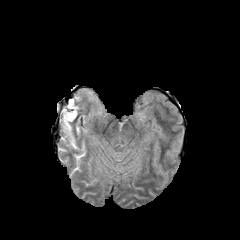
FLAIR magnetic resonance.
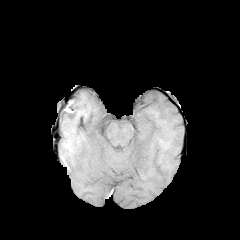
T1-weighted MR image of the same slice.
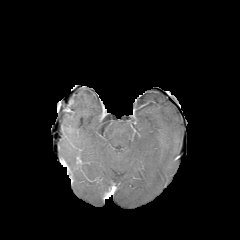
Same slice, post-contrast T1-weighted MRI.
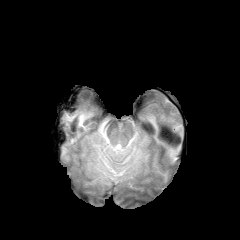
Same slice, T2-weighted magnetic resonance.
240x240 px
4 edema regions are located at <bbox>62, 100, 86, 148</bbox>, <bbox>109, 152, 121, 157</bbox>, <bbox>93, 142, 112, 171</bbox>, <bbox>129, 146, 141, 163</bbox>.